FLAIR MR image.
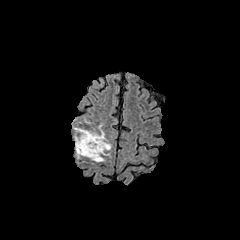
T1-weighted magnetic resonance.
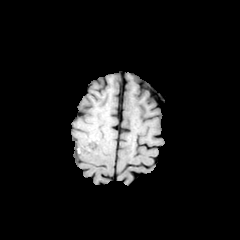
Post-contrast T1-weighted MR image.
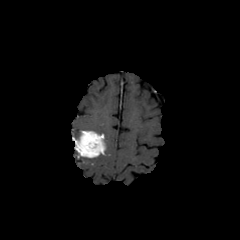
T2-weighted magnetic resonance.
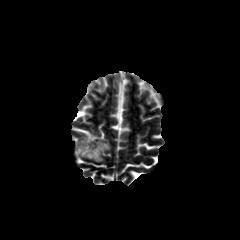
Head
Enhancing tumor: bbox(74, 130, 105, 157).
Edema: bbox(73, 124, 111, 162).